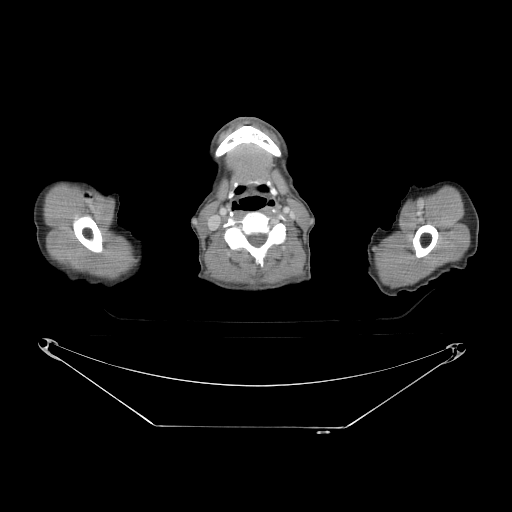
Computed tomography. Bone — (left=73, top=217, right=101, bottom=252), (left=216, top=126, right=280, bottom=156), (left=225, top=212, right=285, bottom=262), (left=413, top=225, right=438, bottom=257).